CT image. 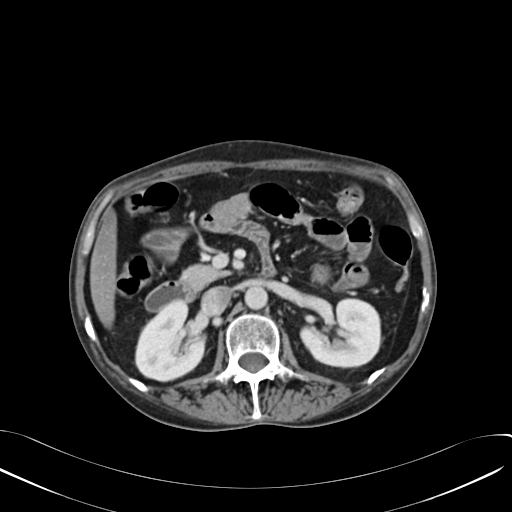 The liver is bounded by l=90, t=210, r=116, b=321. 2 kidney regions are located at l=136, t=301, r=203, b=380; l=302, t=300, r=379, b=365.